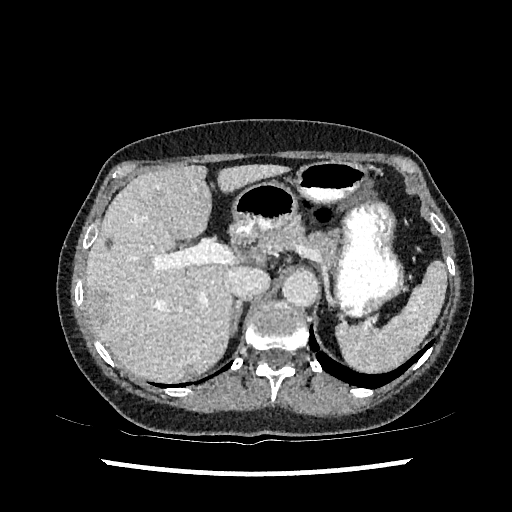

Computed tomography, Abdomen
2 liver regions are located at x1=86, y1=166, x2=231, y2=380; x1=219, y1=165, x2=284, y2=190. 2 focal liver lesion regions appear at x1=87, y1=288, x2=110, y2=326; x1=106, y1=239, x2=112, y2=247.